FLAIR MR image.
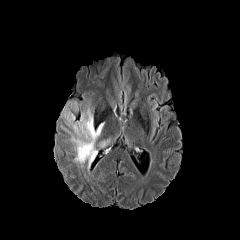
T1-weighted MR.
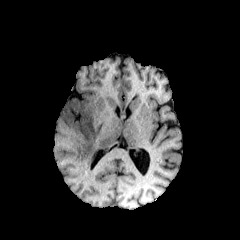
Post-contrast T1-weighted MRI.
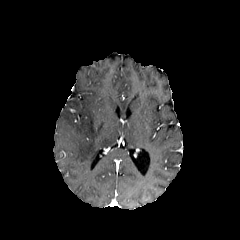
T2-weighted MRI.
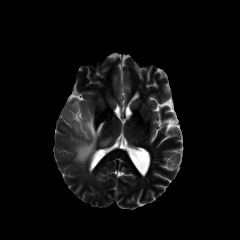
Head
The edema is at [x1=74, y1=110, x2=105, y2=171].